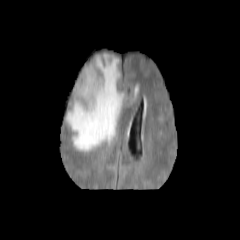
FLAIR MRI.
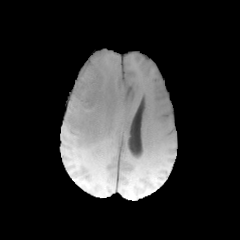
T1-weighted MRI.
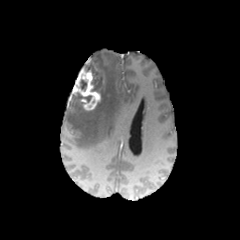
Post-contrast T1-weighted MR.
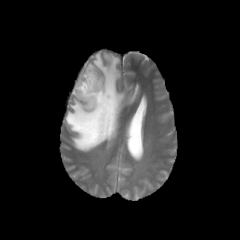
T2-weighted MR.
Image size 240x240
non-enhancing_tumor_core:
  - <box>76,94,92,106</box>
  - <box>85,56,107,98</box>
  - <box>80,79,86,90</box>
edema:
  - <box>65,52,126,152</box>
  - <box>130,84,138,101</box>
enhancing_tumor:
  - <box>72,58,101,109</box>